512x512 px; Slice index 278; Computed tomography 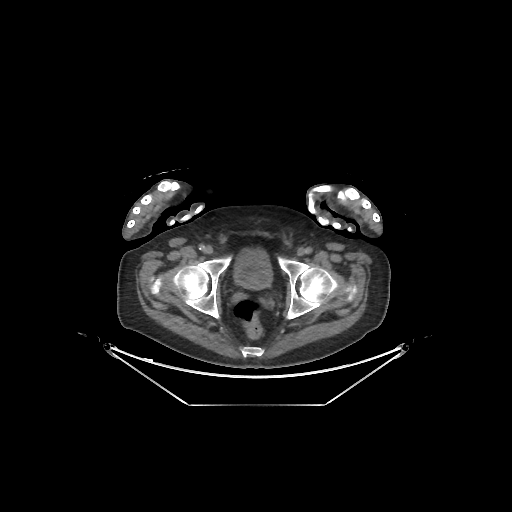

urinary bladder: (left=234, top=248, right=272, bottom=289) | bone: (left=318, top=217, right=328, bottom=224), (left=133, top=195, right=151, bottom=214), (left=151, top=278, right=161, bottom=293), (left=338, top=188, right=370, bottom=208), (left=158, top=181, right=179, bottom=192), (left=308, top=185, right=331, bottom=213), (left=278, top=257, right=338, bottom=318), (left=345, top=286, right=356, bottom=300), (left=172, top=257, right=230, bottom=317), (left=242, top=347, right=262, bottom=356), (left=370, top=210, right=379, bottom=221)